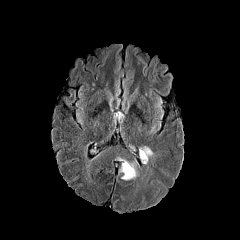
FLAIR magnetic resonance.
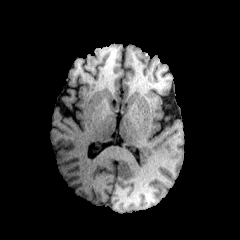
T1-weighted MR.
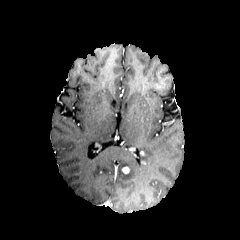
Post-contrast T1-weighted MR image of the same slice.
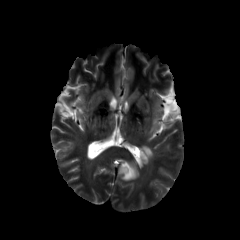
Same slice, T2-weighted magnetic resonance.
Brain
Annotated regions:
- enhancing tumor: (x1=121, y1=166, x2=128, y2=174)
- edema: (x1=138, y1=146, x2=152, y2=164), (x1=117, y1=159, x2=138, y2=180)